CT scan slice; Image width 408 mm 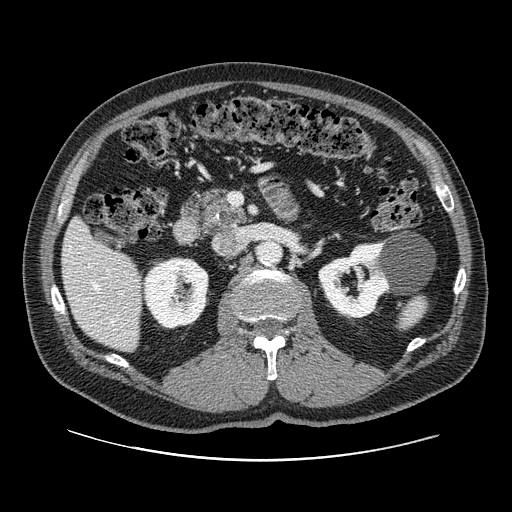
<segmentation>
  <pancreas>left=182, top=186, right=248, bottom=234</pancreas>
  <pancreatic_tumor>left=222, top=208, right=238, bottom=224</pancreatic_tumor>
</segmentation>